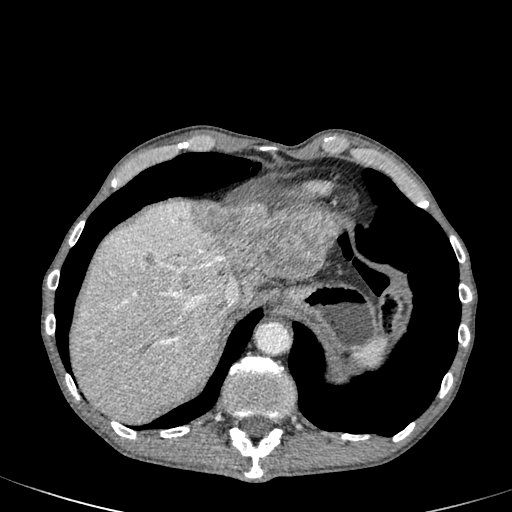 Computed tomography
Findings:
- hepatic lesion: box=[188, 204, 340, 303]
- liver: box=[72, 201, 248, 423]